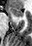 Medial temporal lobe | MR
{"anterior_hippocampus": ["(10, 8, 22, 17)"]}